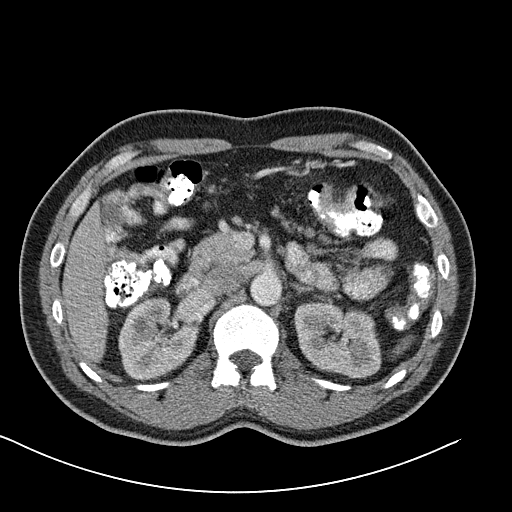 CT slice
Colon tumor — 320:185:356:211.